Image width 240 mm. Head.
FLAIR MR image.
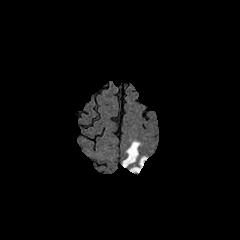
T1-weighted MR.
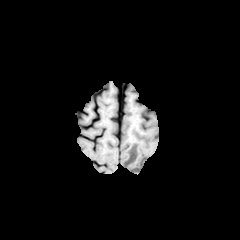
Post-contrast T1-weighted MR.
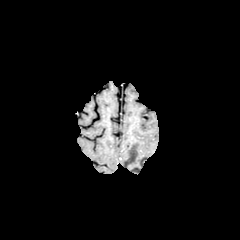
T2-weighted magnetic resonance.
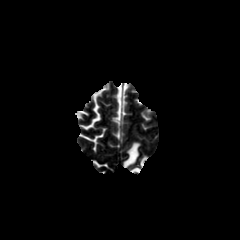
Edema = 130, 156, 147, 172; 122, 141, 140, 167.